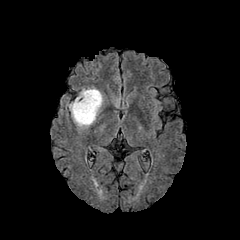
FLAIR magnetic resonance.
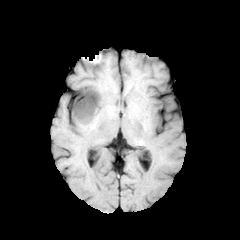
T1-weighted MR image.
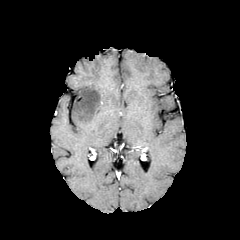
Post-contrast T1-weighted MRI of the same slice.
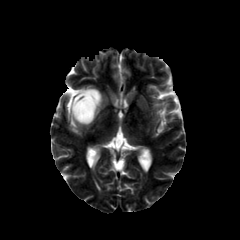
T2-weighted MRI.
240x240.
Edema: bounding box (x1=69, y1=87, x2=102, y2=126).